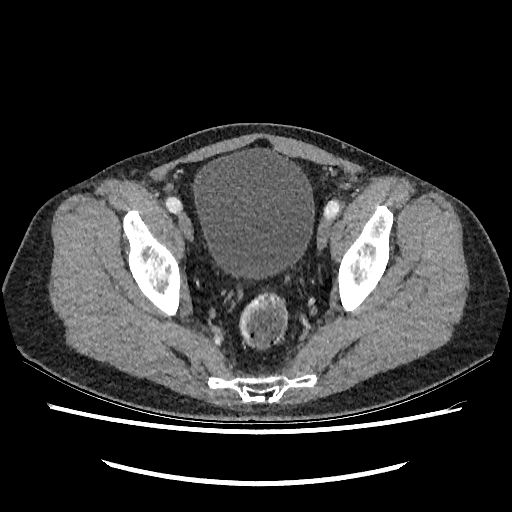 CT image
The urinary bladder appears at region(192, 147, 314, 279).